FLAIR MR.
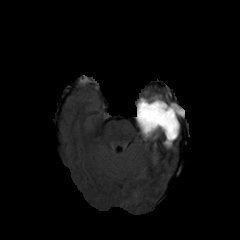
T1-weighted MRI.
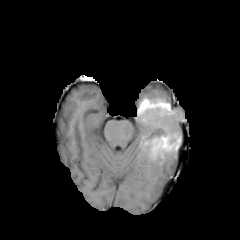
Post-contrast T1-weighted MR.
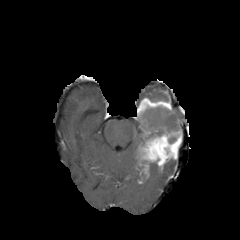
T2-weighted MRI.
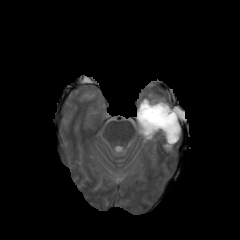
240x240 px
Enhancing tumor at <bbox>143, 131, 180, 160</bbox>, <bbox>136, 98, 173, 119</bbox>.
Edema at <bbox>172, 104, 183, 129</bbox>, <bbox>136, 120, 165, 139</bbox>, <bbox>149, 96, 165, 101</bbox>.
Non-enhancing tumor core at <bbox>155, 158, 165, 165</bbox>, <bbox>138, 107, 181, 141</bbox>.